Brain | Slice 117/155
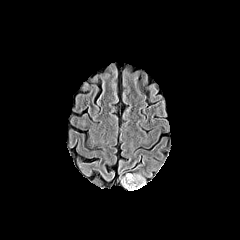
FLAIR magnetic resonance.
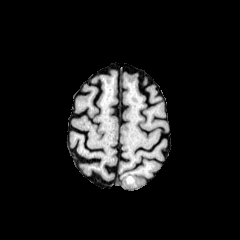
T1-weighted magnetic resonance.
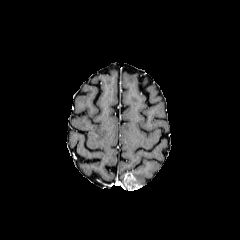
Post-contrast T1-weighted MR image of the same slice.
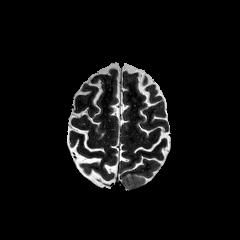
T2-weighted MRI of the same slice.
* enhancing tumor: x1=124 y1=173 x2=142 y2=190
* edema: x1=133 y1=173 x2=146 y2=185